CT, Image width 487 mm
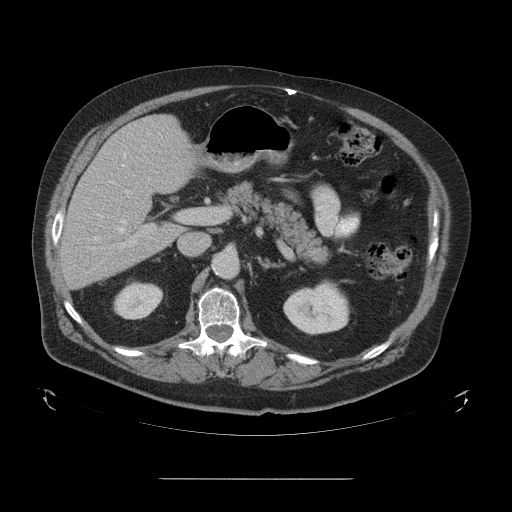 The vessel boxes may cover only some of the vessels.
hepatic vessel: (x1=122, y1=144, x2=127, y2=159), (x1=88, y1=236, x2=101, y2=241), (x1=121, y1=163, x2=126, y2=167), (x1=88, y1=203, x2=90, y2=208), (x1=95, y1=213, x2=104, y2=220), (x1=106, y1=180, x2=118, y2=185), (x1=125, y1=190, x2=131, y2=196), (x1=110, y1=225, x2=155, y2=249), (x1=115, y1=217, x2=127, y2=233), (x1=101, y1=247, x2=105, y2=248), (x1=179, y1=209, x2=213, y2=223)